240x240 px
FLAIR MRI.
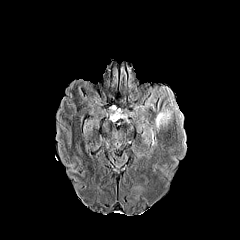
T1-weighted MR.
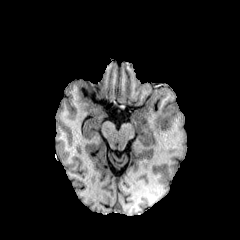
Post-contrast T1-weighted MR.
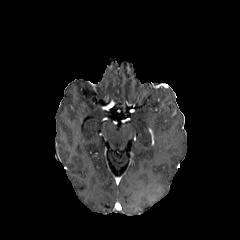
T2-weighted magnetic resonance.
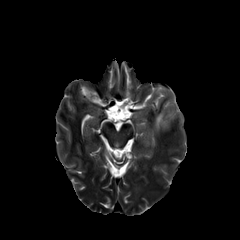
2 edema regions are located at (left=177, top=112, right=185, bottom=135), (left=152, top=100, right=174, bottom=134).